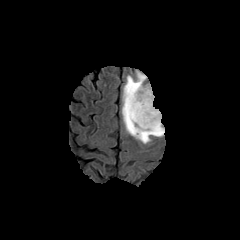
FLAIR MR image.
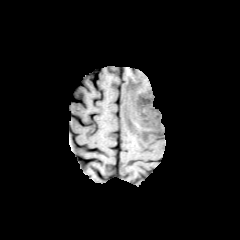
T1-weighted magnetic resonance.
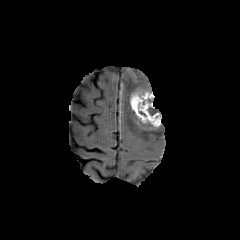
Same slice, post-contrast T1-weighted magnetic resonance.
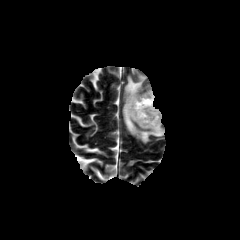
T2-weighted magnetic resonance.
Image size 240x240. Head.
{"edema": ["(121,69,164,144)"], "enhancing_tumor": ["(130,89,161,130)"], "non-enhancing_tumor_core": ["(148,108,158,115)"]}